CT scan slice, Image size 512x512 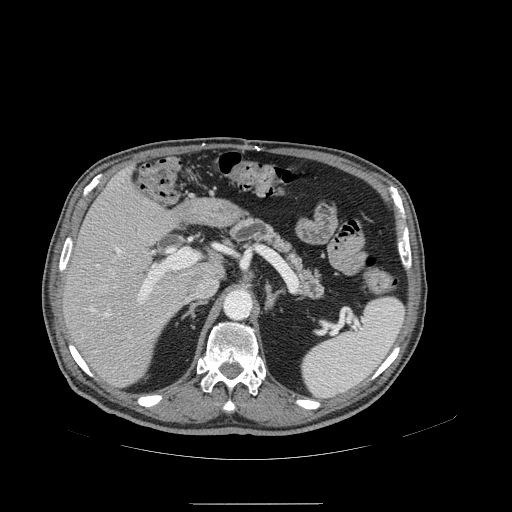 Pancreas: bounding box {"x1": 226, "y1": 216, "x2": 328, "y2": 302}.